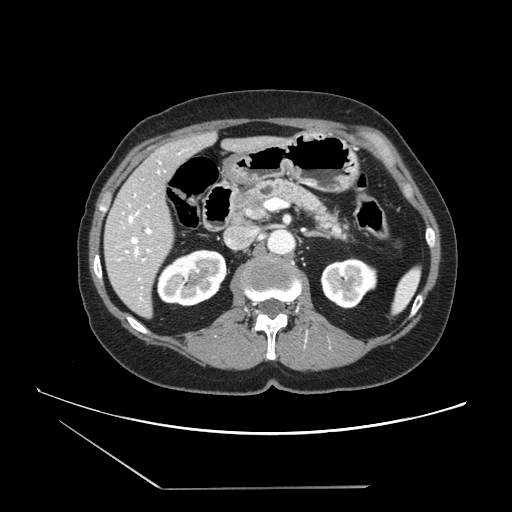

CT scan slice
Pancreatic tumor: rect(237, 193, 261, 208).
Pancreas: rect(245, 181, 347, 241).